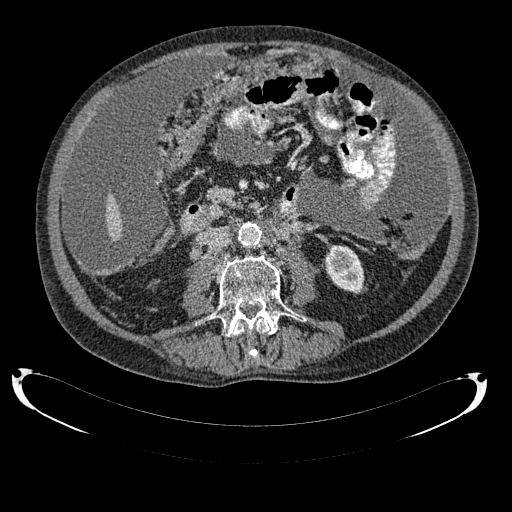
Computed tomography; 512x512 px
{
  "kidney": [
    "325,246,363,292"
  ],
  "liver": [
    "106,195,121,239"
  ]
}